Slice 101 of 155; Brain
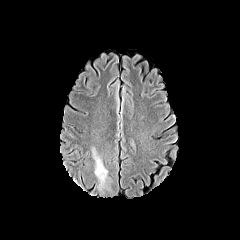
FLAIR MR image.
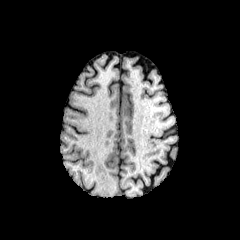
T1-weighted MR.
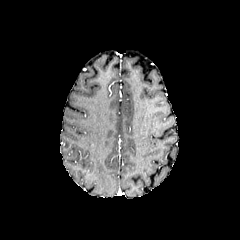
Post-contrast T1-weighted MR image of the same slice.
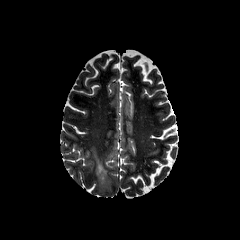
T2-weighted MR image.
Edema — 94:154:107:180.